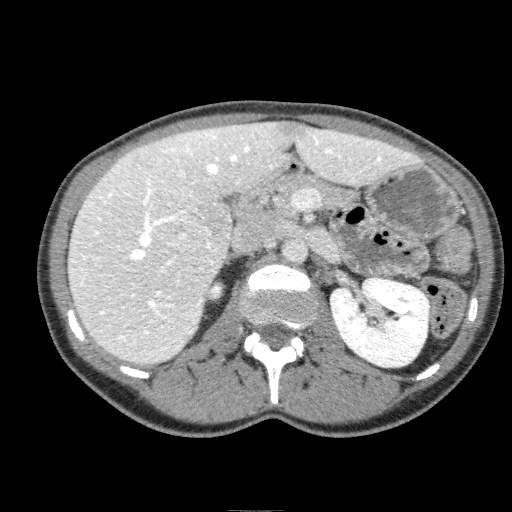

512x512 px, CT image

2 kidney regions are located at bbox(330, 278, 429, 366); bbox(211, 286, 220, 296). 2 liver lesion regions are located at bbox(273, 121, 309, 149); bbox(191, 201, 231, 235). 2 liver regions appear at bbox(289, 124, 418, 184); bbox(68, 120, 289, 364).